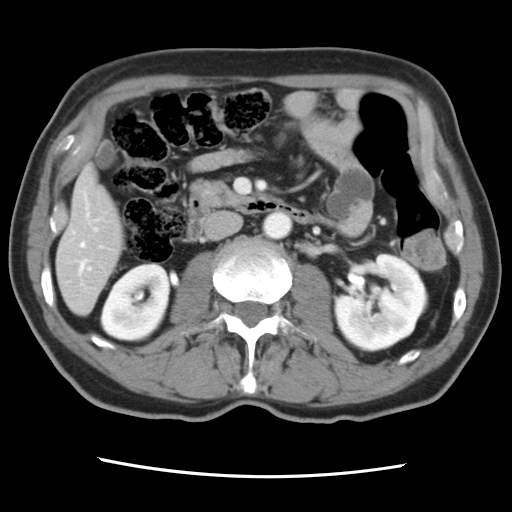

Computed tomography; Liver

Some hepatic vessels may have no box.
6 hepatic vessel regions are located at l=100, t=246, r=102, b=247; l=87, t=212, r=89, b=215; l=80, t=259, r=90, b=271; l=84, t=193, r=86, b=198; l=95, t=228, r=97, b=230; l=81, t=243, r=84, b=246.